FLAIR MR.
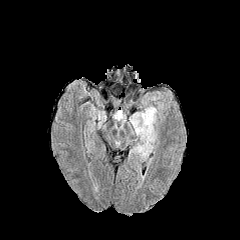
T1-weighted MRI.
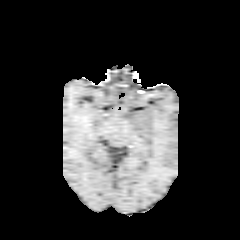
Post-contrast T1-weighted MR.
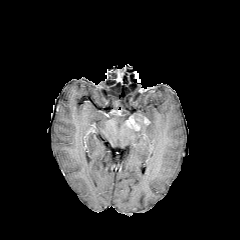
T2-weighted MRI.
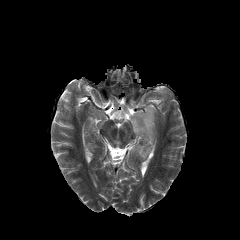
<segmentation>
  <enhancing_tumor>box=[127, 112, 150, 137]</enhancing_tumor>
  <edema>box=[129, 101, 163, 162]; box=[149, 92, 162, 100]; box=[112, 110, 126, 130]</edema>
</segmentation>